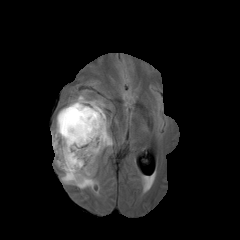
FLAIR MRI.
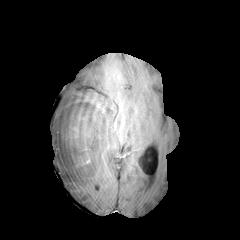
T1-weighted MRI of the same slice.
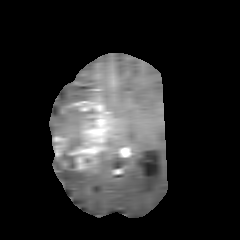
Post-contrast T1-weighted MR image.
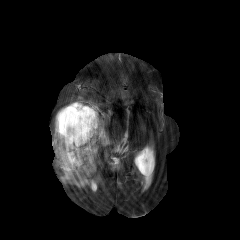
T2-weighted MR.
• edema: (60, 166, 97, 189), (51, 90, 87, 149), (91, 99, 105, 109)
• non-enhancing tumor core: (54, 138, 80, 172), (54, 108, 92, 136)
• enhancing tumor: (53, 101, 108, 170)